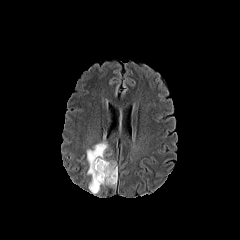
FLAIR magnetic resonance.
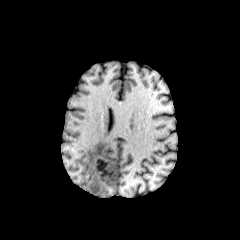
T1-weighted MR of the same slice.
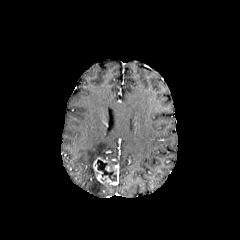
Post-contrast T1-weighted MR image.
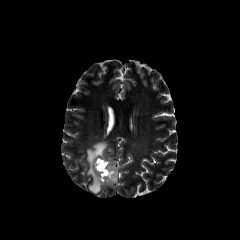
T2-weighted MR.
Head
Segmented structures:
• non-enhancing tumor core: [96,160,116,181]
• enhancing tumor: [93,158,116,184]
• edema: [86,141,111,193]